Slice 90/155 | 240x240 px
FLAIR MR image.
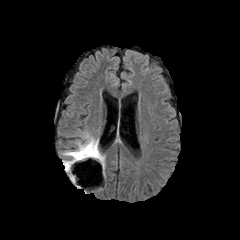
T1-weighted MR image.
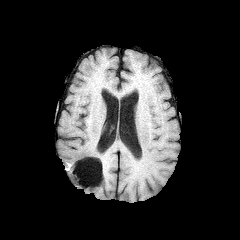
Post-contrast T1-weighted MRI.
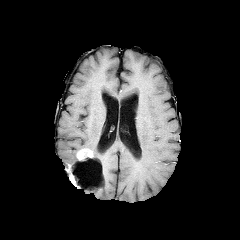
T2-weighted MR.
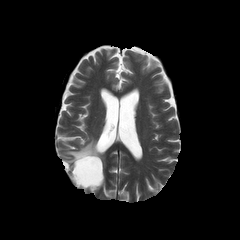
Enhancing tumor — (77, 149, 93, 160).
Edema — (62, 130, 98, 174), (98, 150, 105, 173).
Non-enhancing tumor core — (81, 145, 101, 162).